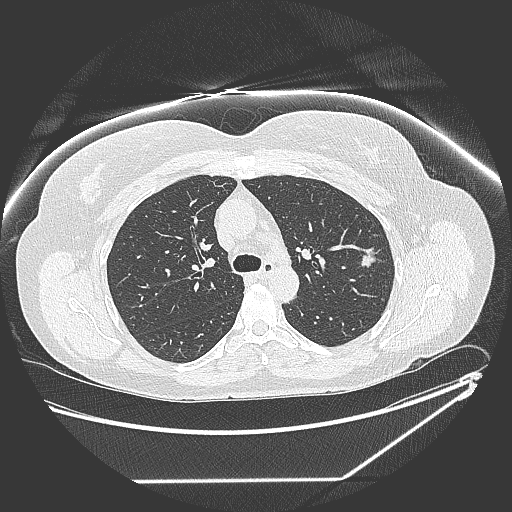

Computed tomography | Lung | Image size 512x512
The lung tumor appears at rect(361, 247, 379, 268).